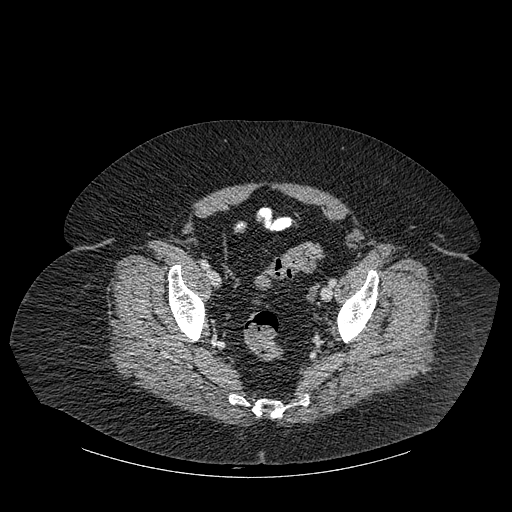 Computed tomography
Bone: 337,270,378,342; 168,265,204,341; 252,394,308,417; 229,394,249,405.